512x512, Field of view 320x320 mm, Computed tomography

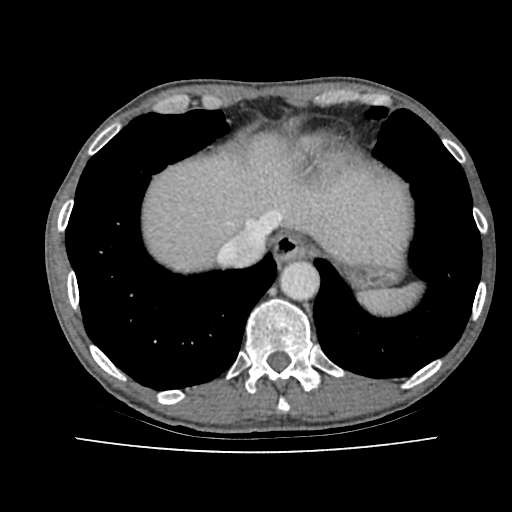

<segmentation>
  <liver>(x1=143, y1=134, x2=412, y2=272)</liver>
</segmentation>